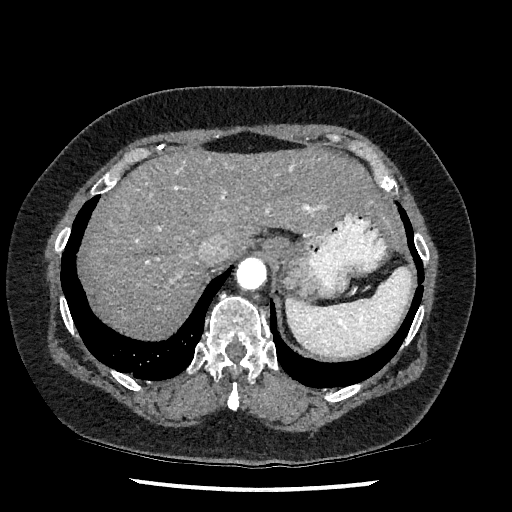 512x512 px. CT image. The liver appears at (84, 147, 404, 337).